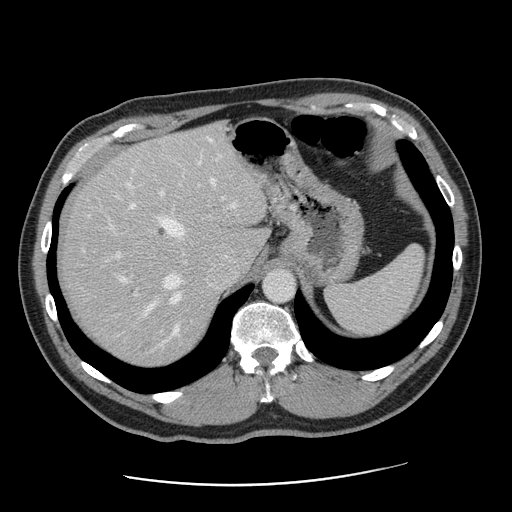

CT scan slice

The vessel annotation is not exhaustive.
Segmented structures:
* liver tumor: [149,139,162,149], [156,227,167,237], [135,339,157,356]
* hepatic vessel (largest 15 of 18): [113,226,115,230], [164,275,180,287], [172,327,178,335], [211,178,214,182], [159,217,183,235], [202,244,247,283], [119,276,125,280], [143,305,152,314], [127,183,131,189], [117,251,120,256], [229,204,234,207], [171,294,179,303], [132,204,135,207], [209,138,211,140], [161,190,164,194]